Field of view 240x240 mm. Image size 240x240. Slice index 99. Head.
FLAIR MR image.
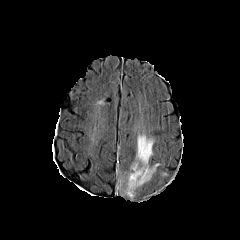
T1-weighted MRI.
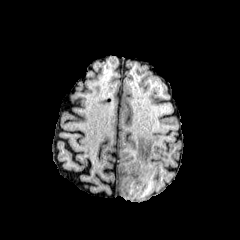
Post-contrast T1-weighted MR.
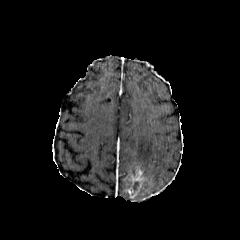
T2-weighted magnetic resonance.
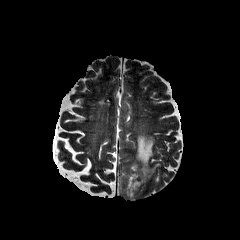
Enhancing tumor: bbox(123, 165, 144, 198).
Edema: bbox(134, 132, 160, 183).